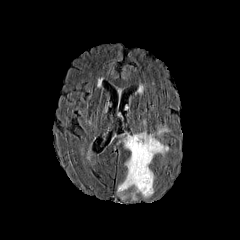
FLAIR MRI.
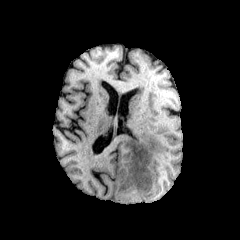
T1-weighted MR.
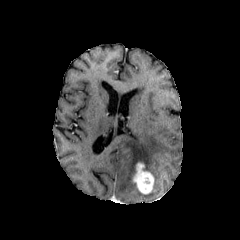
Post-contrast T1-weighted magnetic resonance.
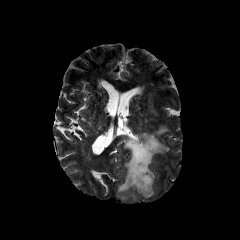
T2-weighted MR.
240x240
enhancing_tumor:
  - [132, 162, 154, 193]
edema:
  - [140, 190, 153, 197]
  - [114, 119, 170, 201]